FLAIR MRI.
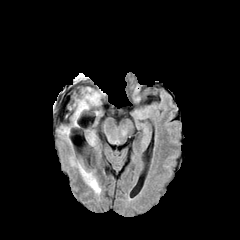
T1-weighted magnetic resonance.
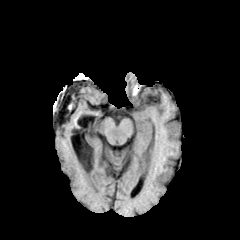
Post-contrast T1-weighted MR image.
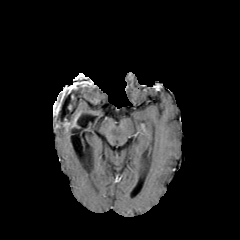
T2-weighted magnetic resonance.
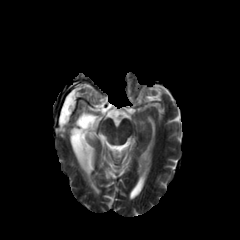
Brain
<segmentation>
  <edema><bbox>61, 125, 71, 144</bbox>, <bbox>72, 99, 88, 120</bbox>, <bbox>70, 160, 101, 195</bbox>, <bbox>84, 88, 101, 107</bbox></edema>
</segmentation>